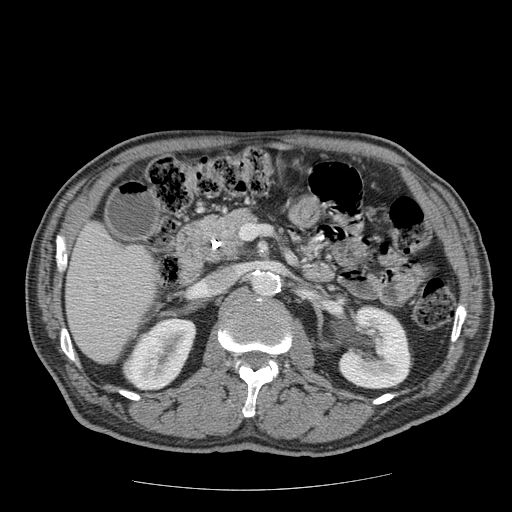
CT, Image size 512x512
Pancreatic tumor: bounding box [186,217,241,263].
Pancreas: bounding box [205,206,261,266].